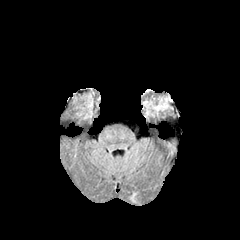
FLAIR MRI.
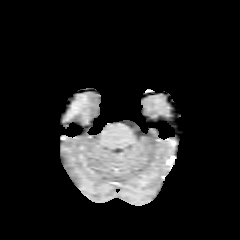
T1-weighted MR image of the same slice.
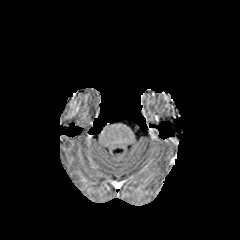
Post-contrast T1-weighted MRI.
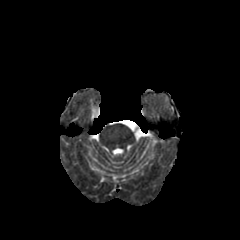
T2-weighted MR image.
Brain
Segmented structures:
- edema: <bbox>144, 94, 173, 115</bbox>